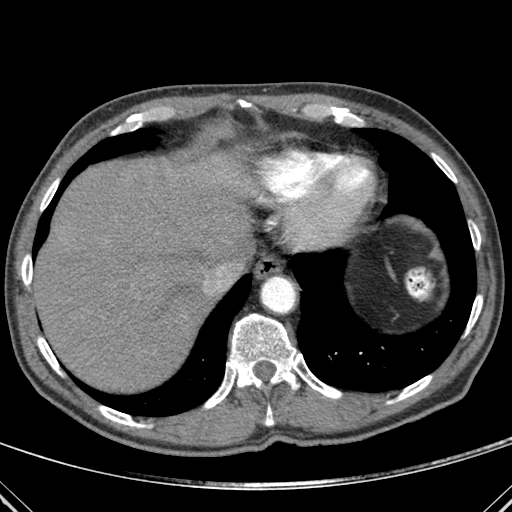
CT slice

Lung at left=70, top=274, right=251, bottom=416; left=36, top=128, right=158, bottom=251; left=291, top=128, right=476, bottom=391.
Bone at left=432, top=153, right=456, bottom=182; left=37, top=337, right=61, bottom=374; left=204, top=314, right=341, bottom=408; left=265, top=406, right=273, bottom=425; left=99, top=406, right=144, bottom=427; left=470, top=223, right=480, bottom=249; left=21, top=255, right=32, bottom=285; left=238, top=100, right=250, bottom=106; left=397, top=375, right=432, bottom=400; left=40, top=179, right=58, bottom=210; left=465, top=295, right=482, bottom=334.
Liver at left=32, top=152, right=252, bottom=393.